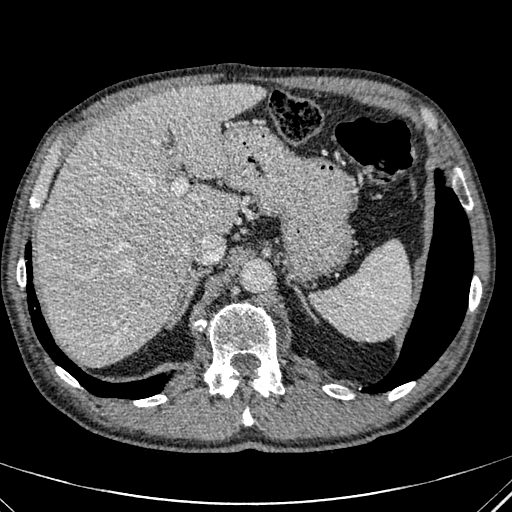

CT, Liver, Image size 512x512
<segmentation>
  <liver>38:84:265:364</liver>
</segmentation>